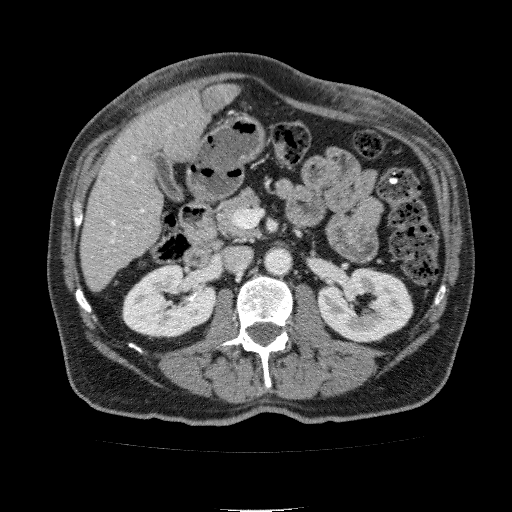

Computed tomography.
The liver is bounded by 81:83:239:291. 2 kidney regions are bounded by 123:266:214:335, 318:269:411:340.